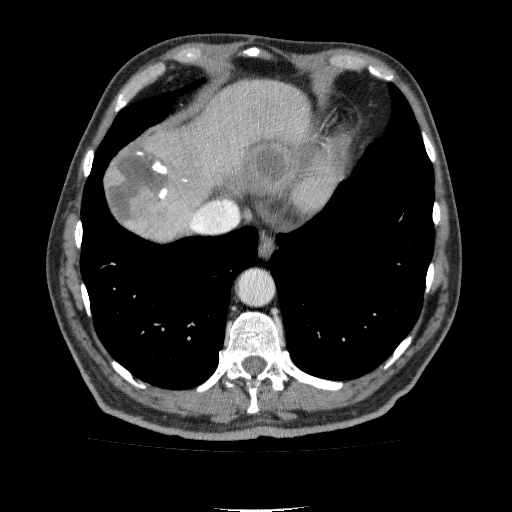 CT slice, Abdomen
Focal liver lesion at [237,137,310,198], [105,145,178,229].
Liver at [129,78,316,242].